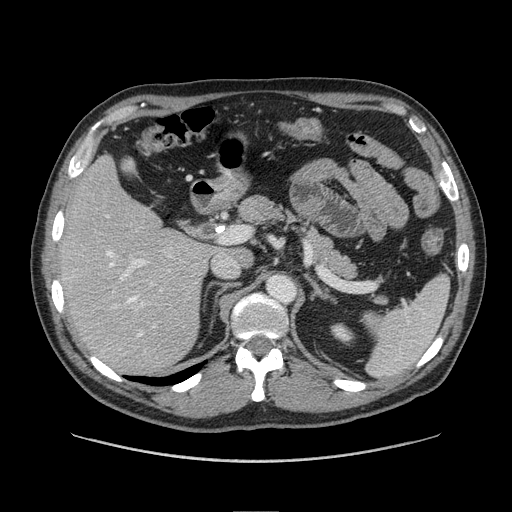 CT scan slice

The pancreas is located at [233,192,367,281].